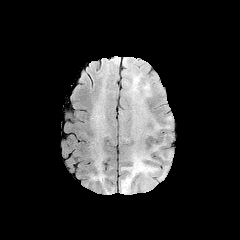
FLAIR MR image.
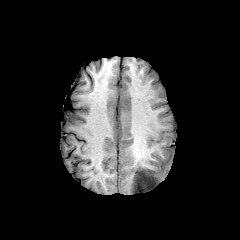
T1-weighted MR image of the same slice.
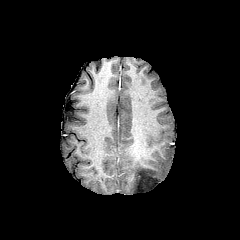
Post-contrast T1-weighted magnetic resonance of the same slice.
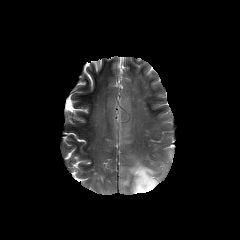
T2-weighted MR.
The non-enhancing tumor core is bounded by (134, 166, 156, 190). The edema lies within (121, 155, 162, 192).